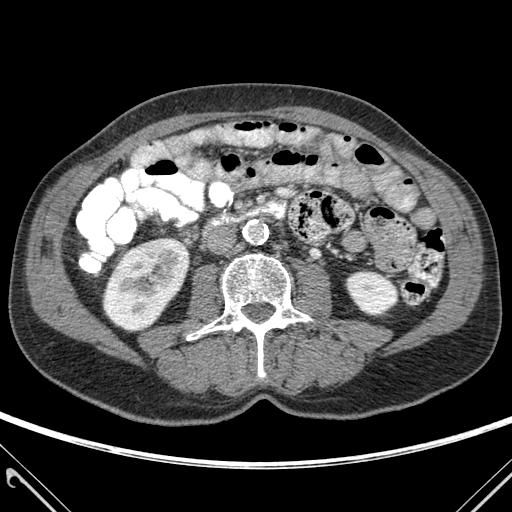

Abdomen. Computed tomography. 512x512.
Bone — 187:254:311:376.
Kidney — 104:239:186:329, 348:273:396:313.